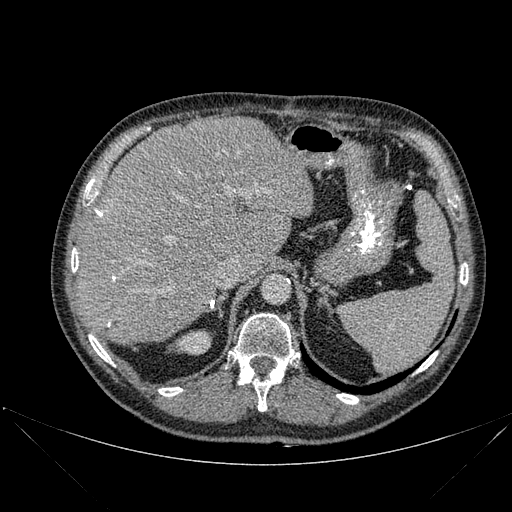

Abdomen. Computed tomography. Image size 512x512. The lung lies within x1=301 y1=346 x2=412 y2=393. 8 bone regions appear at x1=85 y1=179 x2=96 y2=198, x1=89 y1=334 x2=114 y2=365, x1=416 y1=351 x2=437 y2=372, x1=336 y1=393 x2=358 y2=404, x1=229 y1=314 x2=299 y2=411, x1=460 y1=267 x2=468 y2=284, x1=71 y1=249 x2=78 y2=271, x1=158 y1=387 x2=182 y2=396. The kidney is bounded by x1=178 y1=332 x2=209 y2=353. The liver is at x1=77 y1=117 x2=313 y2=344.